512x512, CT, Slice index 236 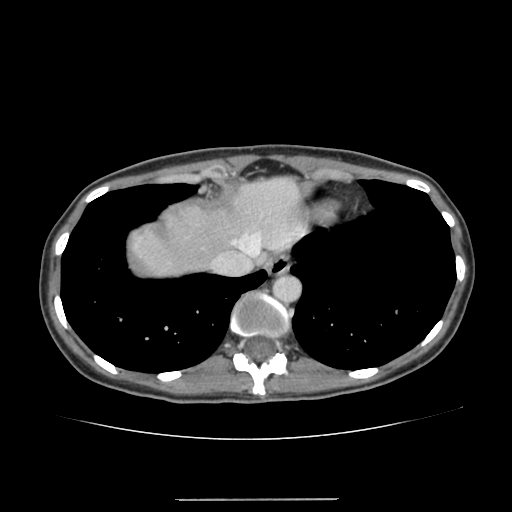
Liver: bounding box <box>133,177,303,277</box>.